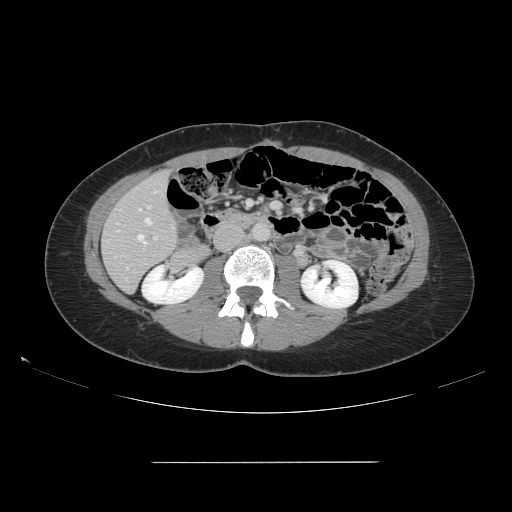
CT slice. Abdomen.

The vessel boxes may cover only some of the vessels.
Findings:
• hepatic vessel: box(139, 209, 140, 210); box(126, 268, 127, 269); box(117, 230, 119, 231); box(137, 234, 145, 243); box(153, 190, 158, 192); box(145, 219, 151, 224); box(148, 206, 150, 208); box(154, 237, 156, 238)